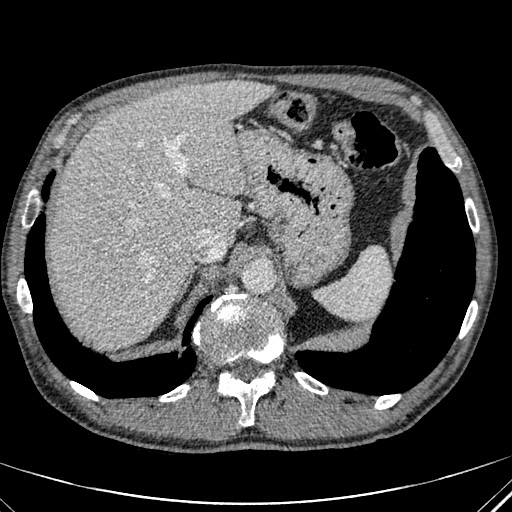

CT scan slice; Liver; 512x512
• liver: box(53, 81, 274, 348)